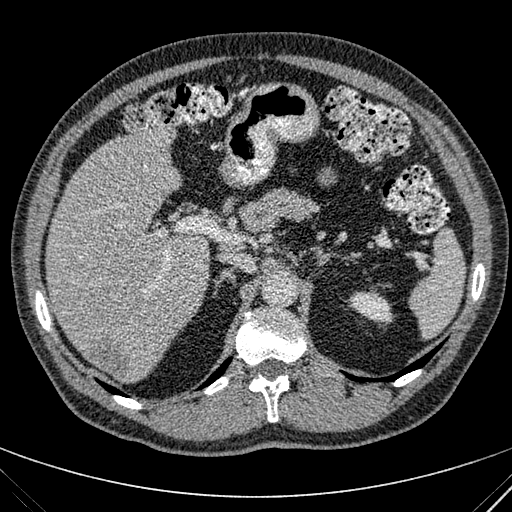

Abdomen | Computed tomography | Image size 512x512
Segmented structures:
- kidney: {"x1": 350, "y1": 292, "x2": 391, "y2": 321}
- liver lesion: {"x1": 83, "y1": 332, "x2": 130, "y2": 377}
- liver: {"x1": 46, "y1": 123, "x2": 208, "y2": 381}, {"x1": 222, "y1": 197, "x2": 234, "y2": 212}